Computed tomography, Slice 39 of 92, 512x512 px 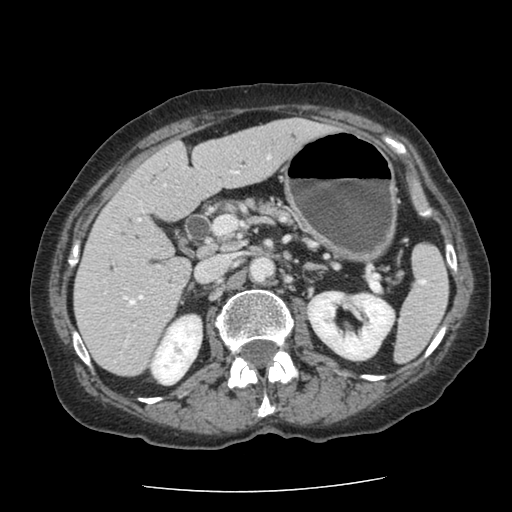

Pancreas = (255,202,284,217).